CT scan slice
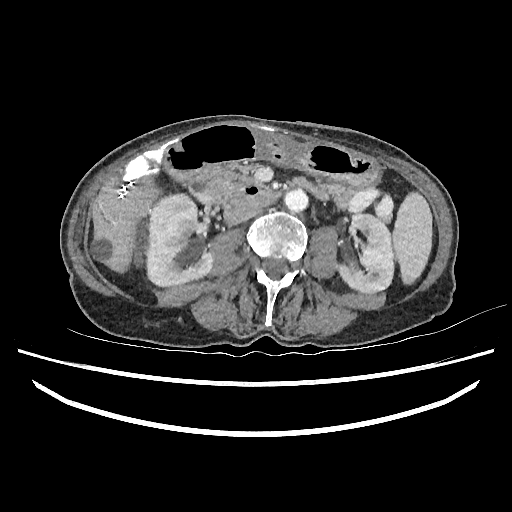

2 hepatic lesion regions are located at region(132, 225, 143, 264); region(91, 241, 110, 259). 2 kidney regions are bounded by region(147, 194, 212, 286); region(340, 214, 393, 292). The liver lies within region(92, 182, 154, 272).